Field of view 465 mm wide, 2.50 mm slice spacing | CT image
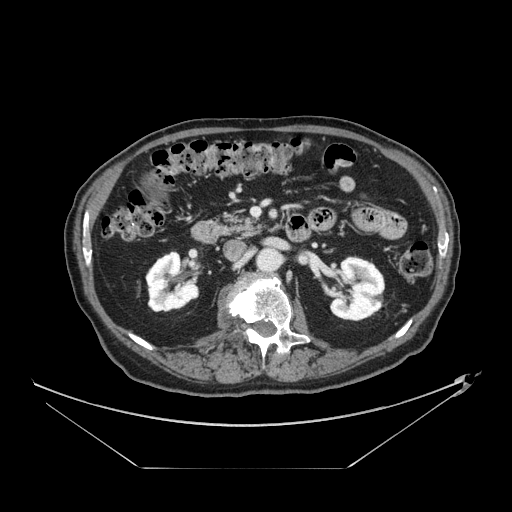 pancreas: l=213, t=213, r=264, b=236